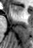

Hippocampus; MRI
anterior_hippocampus:
  - (10,6,22,11)